Computed tomography
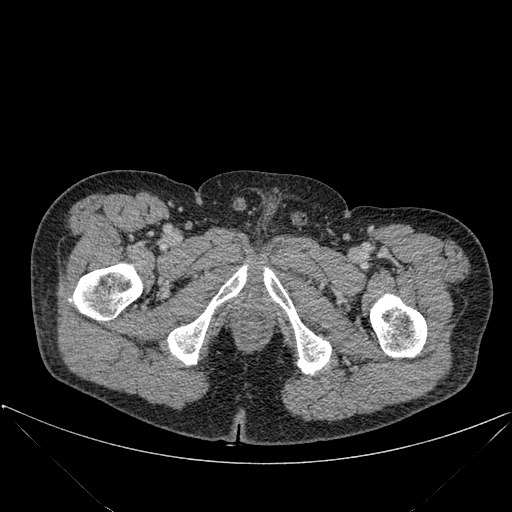 bone: x1=264 y1=267 x2=331 y2=374, x1=167 y1=265 x2=246 y2=364, x1=69 y1=263 x2=142 y2=320, x1=370 y1=294 x2=426 y2=357